MRI slice 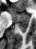
Posterior hippocampus: 17, 23, 28, 32.
Anterior hippocampus: 10, 9, 12, 10; 11, 12, 29, 22.